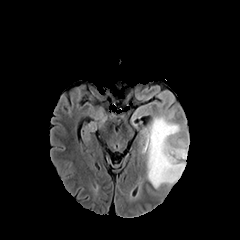
FLAIR MRI.
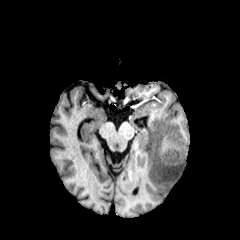
Same slice, T1-weighted MR image.
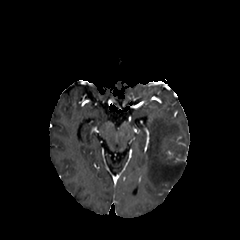
Post-contrast T1-weighted MR image of the same slice.
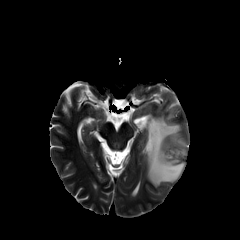
T2-weighted magnetic resonance.
The edema lies within <box>147,114,187,186</box>.